Image width 411 mm, Liver, CT, 512x512

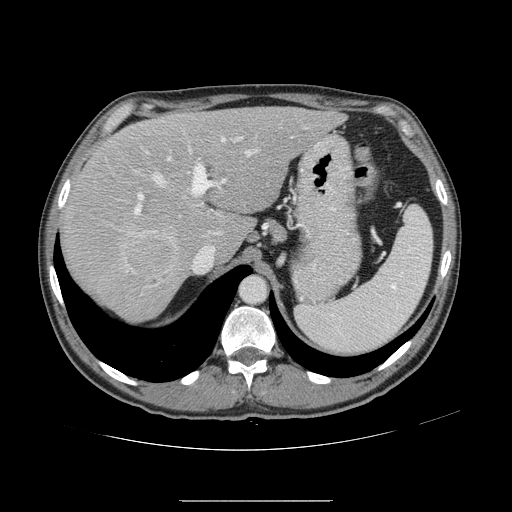 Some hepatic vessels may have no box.
partial: true
hepatic_vessel:
  # 15 of 16 shown
  - box=[134, 204, 140, 213]
  - box=[188, 164, 214, 195]
  - box=[218, 184, 220, 188]
  - box=[221, 180, 224, 182]
  - box=[153, 173, 166, 185]
  - box=[208, 231, 212, 232]
  - box=[215, 232, 221, 233]
  - box=[138, 194, 143, 199]
  - box=[137, 231, 143, 236]
  - box=[152, 230, 155, 233]
  - box=[222, 137, 224, 140]
  - box=[167, 157, 171, 160]
  - box=[129, 233, 133, 235]
  - box=[232, 137, 240, 141]
  - box=[245, 149, 257, 155]
liver_tumor:
  - box=[128, 239, 172, 273]